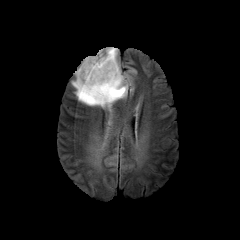
FLAIR MRI.
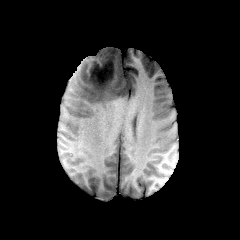
T1-weighted MR image of the same slice.
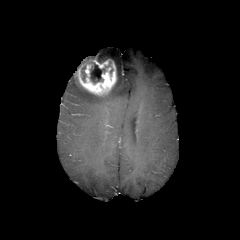
Post-contrast T1-weighted MR image.
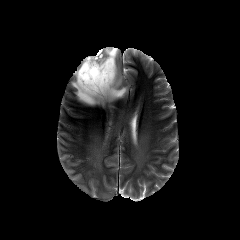
T2-weighted magnetic resonance.
Brain.
Non-enhancing tumor core: bbox(77, 57, 117, 82); bbox(81, 65, 85, 81).
Edema: bbox(71, 47, 130, 109).
Enhancing tumor: bbox(75, 61, 116, 96); bbox(92, 59, 109, 68).